Head.
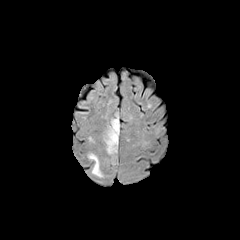
FLAIR MR image.
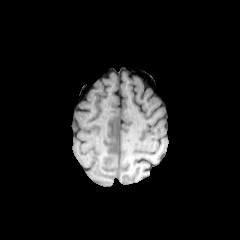
Same slice, T1-weighted MR.
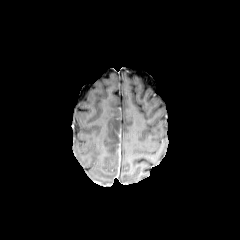
Post-contrast T1-weighted MR image.
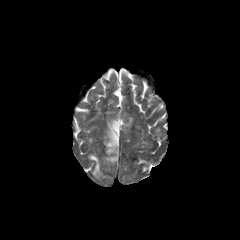
Same slice, T2-weighted MRI.
2 edema regions are located at 88, 153, 102, 177; 105, 115, 119, 155.